Abdomen | CT image | Field of view 348 mm wide, 0.80 mm slice spacing
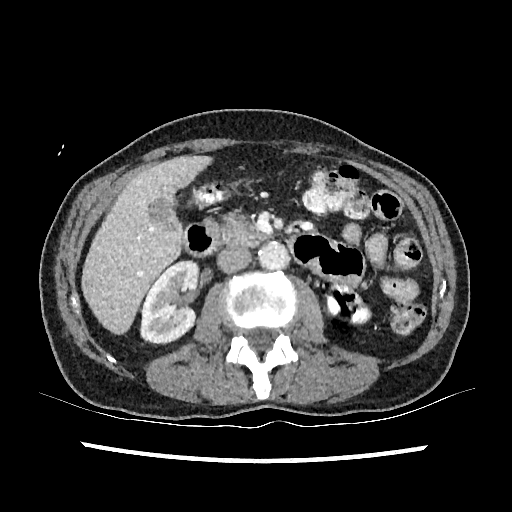 Annotated regions:
* liver lesion: 147 197 172 222, 167 222 174 229
* kidney: 141 260 203 342
* liver: 84 155 209 331